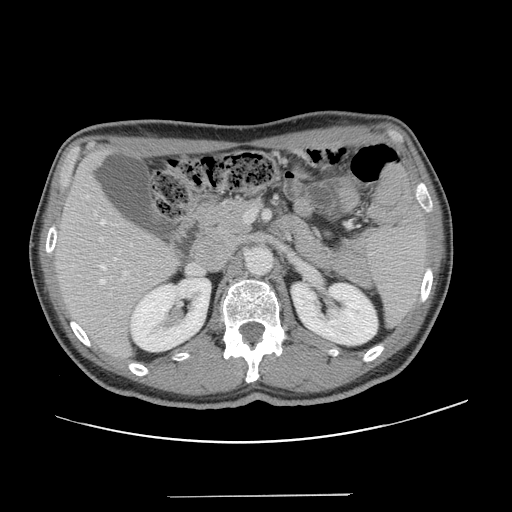 Abdomen; Image size 512x512; CT image
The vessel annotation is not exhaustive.
7 hepatic vessel regions appear at box=[100, 265, 105, 269]; box=[86, 196, 88, 198]; box=[99, 237, 102, 240]; box=[114, 257, 116, 260]; box=[100, 220, 105, 224]; box=[100, 279, 104, 283]; box=[122, 271, 128, 276].